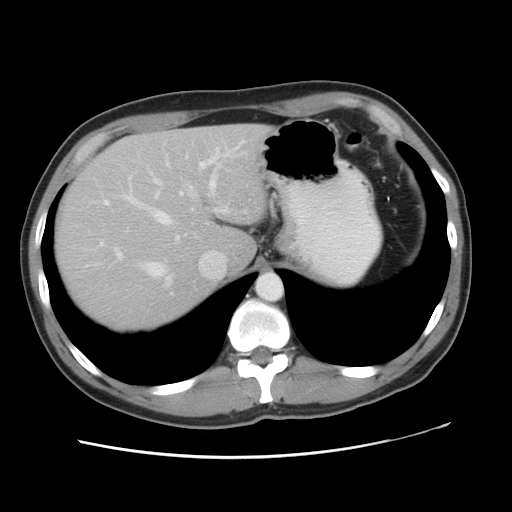

Liver | 512x512 | CT image
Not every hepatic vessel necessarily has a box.
The most prominent 15 hepatic vessel regions (of 17) are bounded by 215:208:226:211, 103:199:109:204, 100:241:103:245, 123:188:172:225, 155:192:158:196, 201:251:212:258, 189:186:192:190, 209:176:214:194, 199:148:228:167, 180:191:182:194, 175:236:178:240, 141:262:171:284, 115:248:121:258, 154:178:159:182, 221:255:224:259.